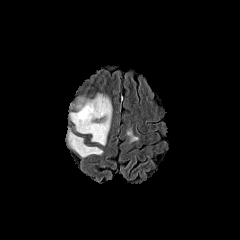
FLAIR MR.
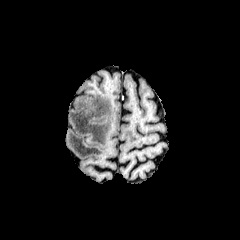
Same slice, T1-weighted magnetic resonance.
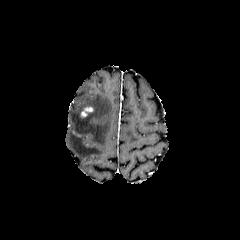
Same slice, post-contrast T1-weighted MRI.
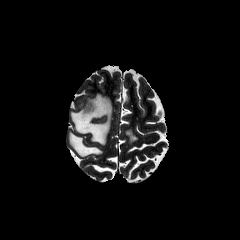
T2-weighted MR image.
{"edema": [{"x1": 68, "y1": 93, "x2": 112, "y2": 145}, {"x1": 65, "y1": 128, "x2": 102, "y2": 157}]}